FLAIR MR.
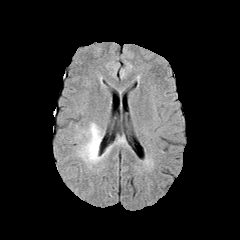
T1-weighted MR.
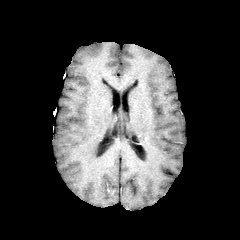
Post-contrast T1-weighted MRI.
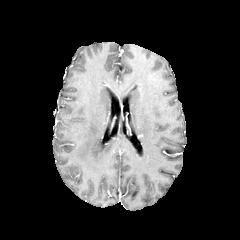
T2-weighted MRI.
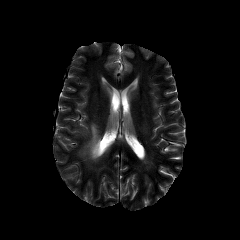
240x240.
edema:
  - box=[74, 122, 111, 167]